Brain. Slice index 110. Image size 240x240.
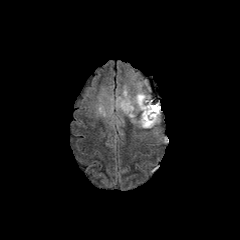
FLAIR magnetic resonance.
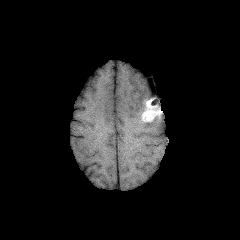
T1-weighted magnetic resonance.
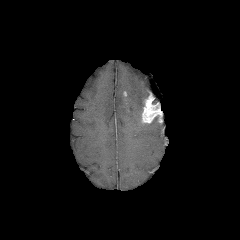
Post-contrast T1-weighted MR image of the same slice.
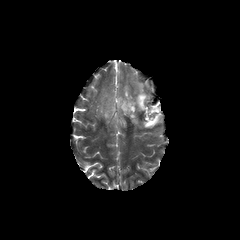
T2-weighted MR of the same slice.
The non-enhancing tumor core is located at box(140, 94, 145, 114). The edema is located at box(95, 80, 159, 133). The enhancing tumor is located at box(142, 95, 160, 124).